CT image, Slice 32/141, Abdomen

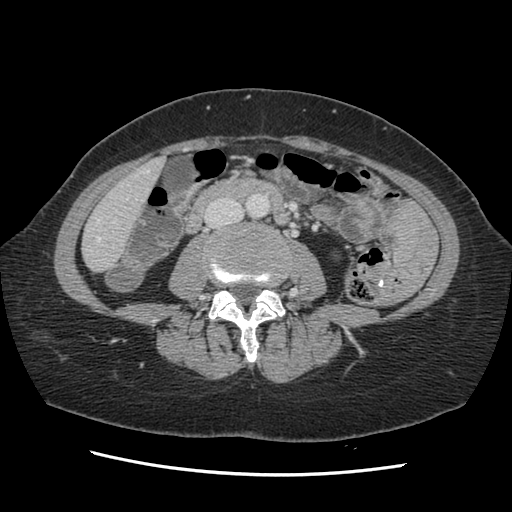 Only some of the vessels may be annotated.
3 hepatic vessel regions are bounded by [x1=143, y1=170, x2=149, y2=173], [x1=97, y1=218, x2=99, y2=222], [x1=97, y1=237, x2=100, y2=240].